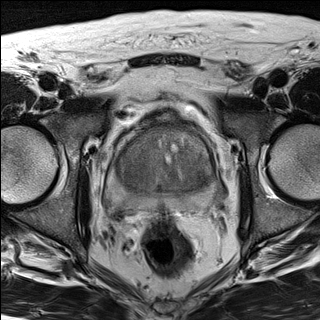
T2-weighted magnetic resonance.
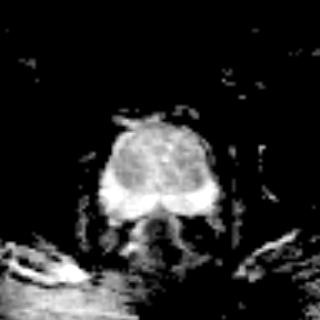
ADC MRI.
Prostate transition zone at box=[115, 130, 214, 194].
Prostate peripheral zone at box=[107, 155, 214, 213].